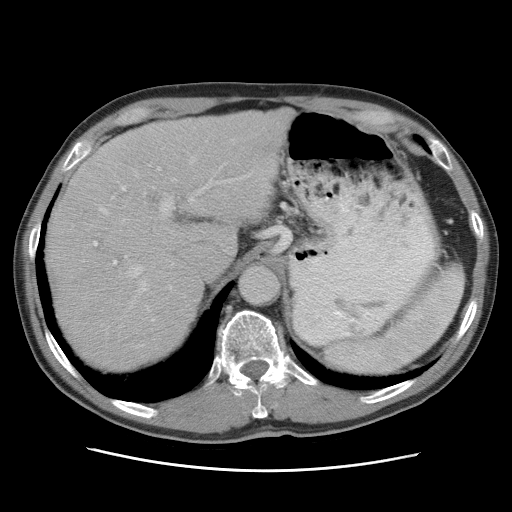 CT scan slice, Abdomen
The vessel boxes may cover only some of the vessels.
Annotated regions:
* hepatic vessel (most prominent 15 of 17): region(99, 207, 107, 214); region(157, 168, 159, 169); region(130, 281, 146, 308); region(129, 266, 142, 277); region(166, 214, 169, 215); region(93, 242, 97, 245); region(105, 328, 107, 330); region(125, 255, 127, 257); region(121, 186, 125, 190); region(189, 157, 194, 164); region(172, 179, 174, 181); region(163, 202, 169, 210); region(197, 174, 249, 194); region(151, 318, 154, 321); region(113, 260, 116, 264)